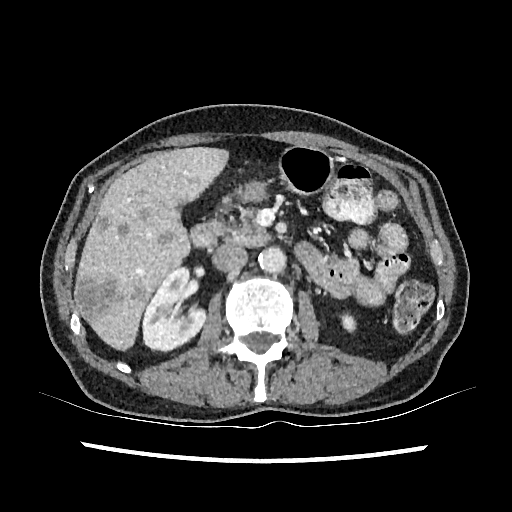

CT slice. Liver.

Kidney: 344 317 352 328, 143 266 205 350.
Hepatic lesion: 158 230 176 244, 139 208 150 221, 75 277 117 320, 135 189 147 196, 118 223 128 235, 130 286 145 301, 96 216 111 232.
Liver: 75 147 226 348.